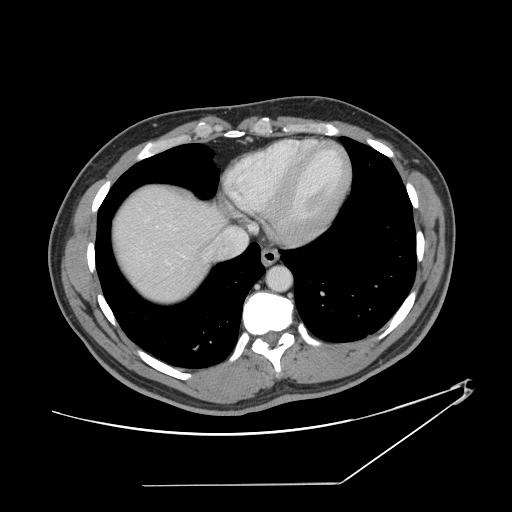

CT slice | Image size 512x512
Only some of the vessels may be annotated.
Hepatic vessel: x1=168, y1=263, x2=170, y2=266; x1=165, y1=259, x2=166, y2=261.